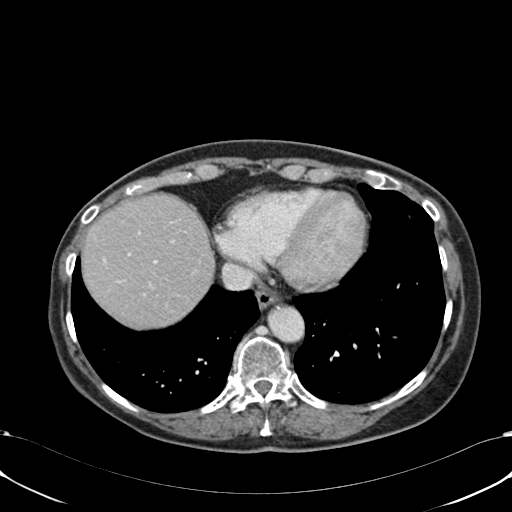
CT, 512x512, Abdomen
Liver — [81,194,213,326].